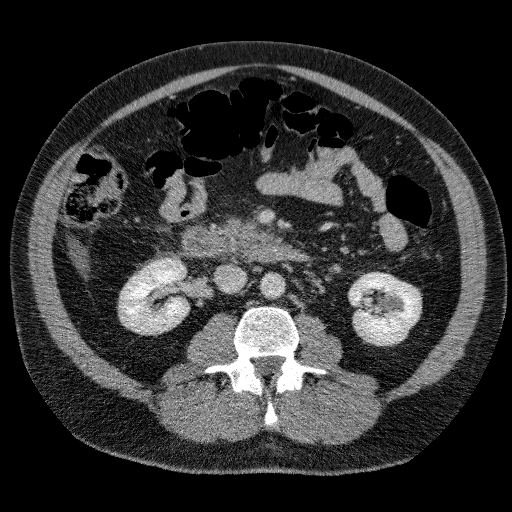

512x512 | CT image

{"liver": ["66,237,92,275"], "kidney": ["120,258,188,332", "350,273,420,344"]}